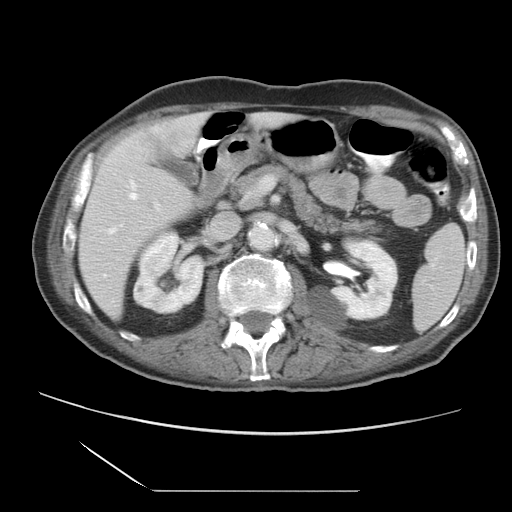

Computed tomography. Abdomen.
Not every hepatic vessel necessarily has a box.
Segmented structures:
* hepatic vessel: x1=109, y1=228, x2=115, y2=233; x1=260, y1=177, x2=273, y2=188; x1=128, y1=176, x2=137, y2=200; x1=155, y1=203, x2=159, y2=210